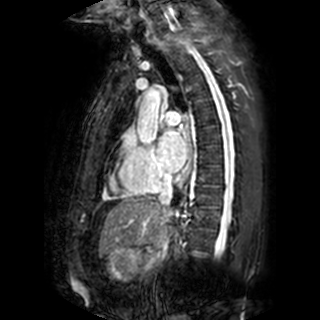

Cardiac; MR; 320x320 px
<segmentation>
  <left_atrium>[x1=158, y1=129, x2=186, y2=172]</left_atrium>
</segmentation>